320x320 px; Slice 90/120; MRI slice
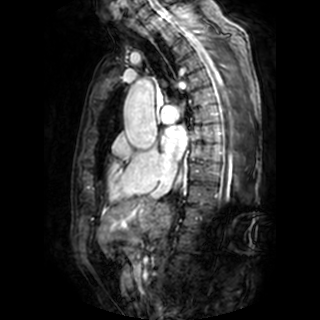 - left atrium: bbox=[161, 125, 187, 159]